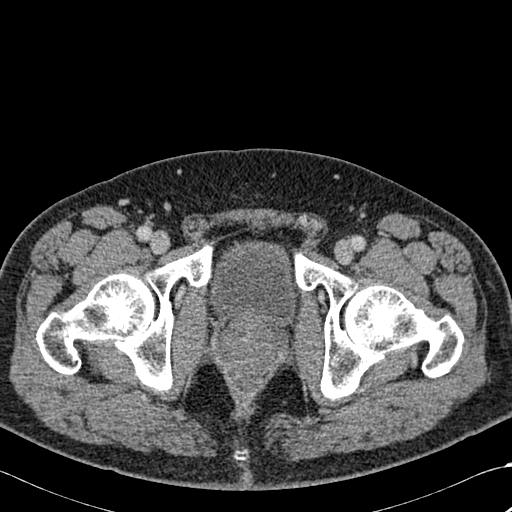 CT image

Bone at <bbox>36, 246, 212, 390</bbox>, <bbox>295, 254, 463, 399</bbox>.